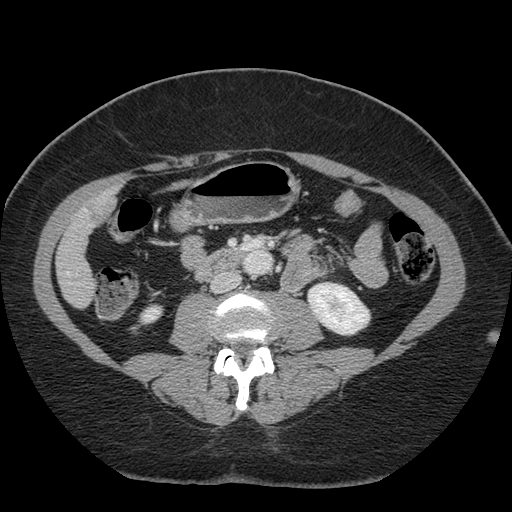

Abdomen, Computed tomography

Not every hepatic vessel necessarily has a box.
Liver tumor — bbox(87, 205, 104, 223).
Hepatic vessel — bbox(67, 273, 69, 275).